240x240 | Head
FLAIR magnetic resonance.
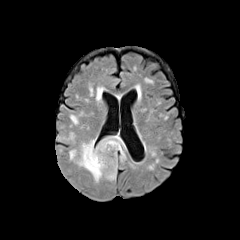
T1-weighted MRI.
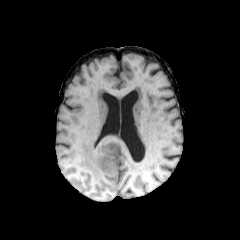
Post-contrast T1-weighted magnetic resonance.
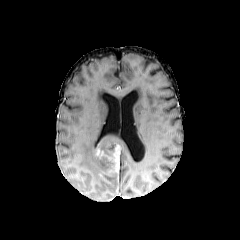
T2-weighted MR image.
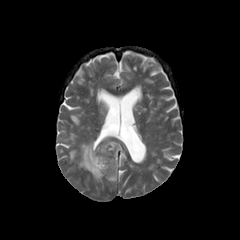
edema: bbox(120, 149, 126, 162); bbox(69, 129, 126, 181); bbox(106, 174, 116, 180) | non-enhancing tumor core: bbox(96, 143, 118, 172) | enhancing tumor: bbox(107, 144, 120, 176)